Slice 421/917 | Computed tomography

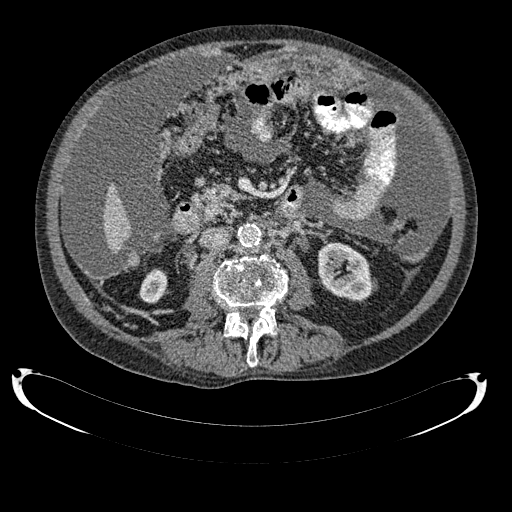

2 kidney regions appear at left=318, top=243, right=372, bottom=300; left=140, top=269, right=166, bottom=302. The liver is at left=104, top=183, right=130, bottom=252.